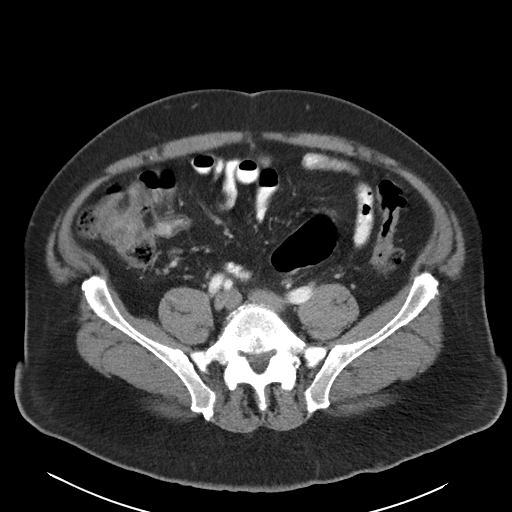 Image size 512x512; CT image

The colon tumor is at (97,182,144,251).